FLAIR MR.
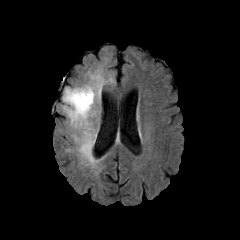
T1-weighted MRI.
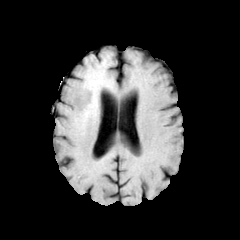
Post-contrast T1-weighted magnetic resonance.
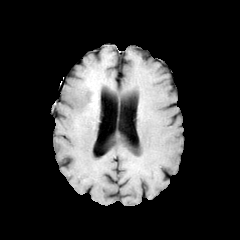
T2-weighted MR image.
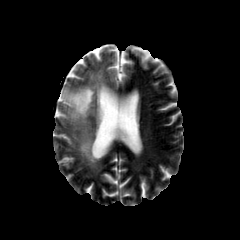
Image size 240x240 | Head
edema:
  - (x1=89, y1=71, x2=106, y2=106)
  - (x1=62, y1=86, x2=100, y2=170)
non-enhancing_tumor_core:
  - (x1=75, y1=81, x2=101, y2=120)
enhancing_tumor:
  - (x1=89, y1=91, x2=99, y2=115)